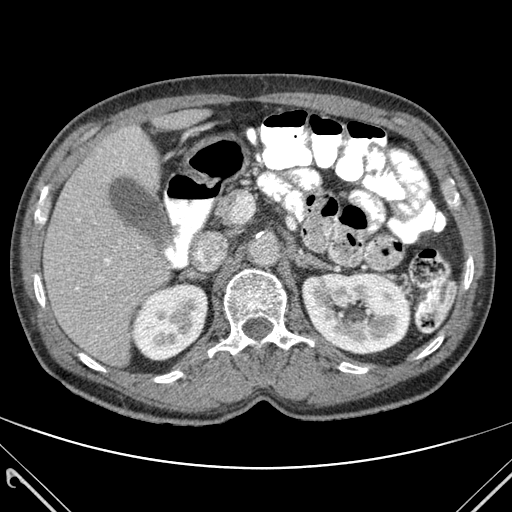
Image size 512x512, Abdomen, CT image
Annotated regions:
- bone: l=339, t=362, r=367, b=373; l=35, t=186, r=47, b=227; l=154, t=371, r=182, b=382; l=417, t=337, r=442, b=357; l=464, t=257, r=473, b=288; l=208, t=270, r=313, b=356; l=79, t=353, r=105, b=371; l=449, t=192, r=458, b=203; l=34, t=274, r=44, b=306
- kidney: l=303, t=274, r=409, b=352; l=133, t=285, r=206, b=359
- liver: l=43, t=126, r=168, b=367; l=156, t=109, r=204, b=129